FLAIR MRI.
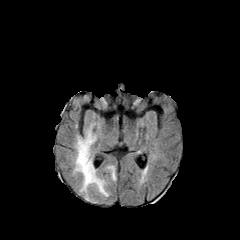
T1-weighted magnetic resonance.
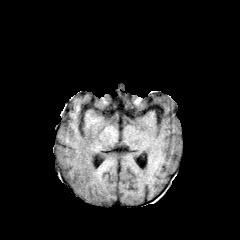
Post-contrast T1-weighted magnetic resonance.
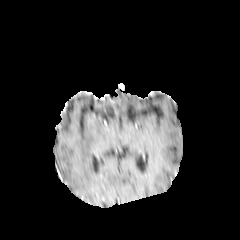
T2-weighted MRI.
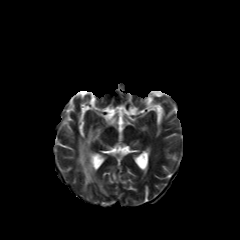
<segmentation>
  <edema>box=[106, 166, 116, 181]; box=[73, 125, 108, 199]</edema>
</segmentation>